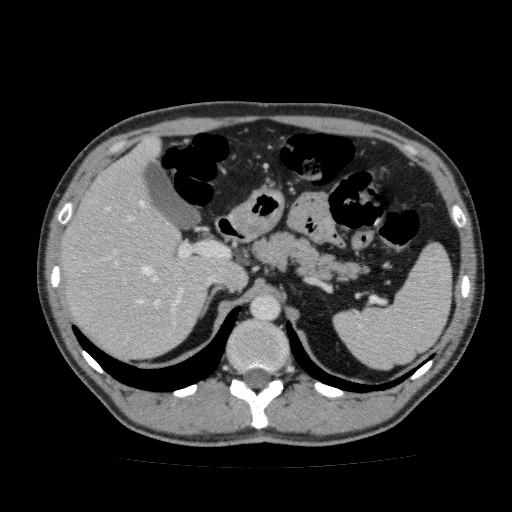

CT slice; Liver; 512x512 px
The liver appears at 59:136:248:360.